Computed tomography
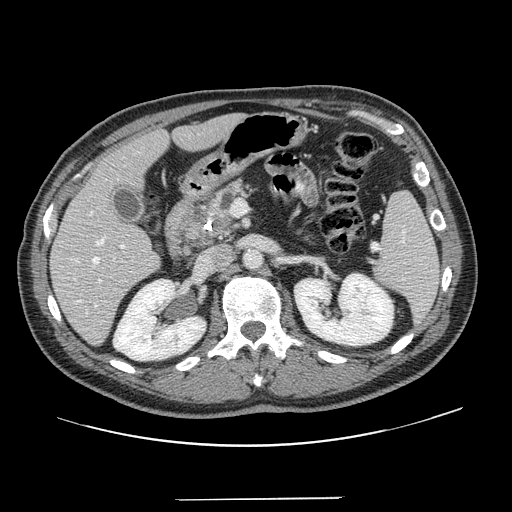 pancreas:
  - 179 176 262 252
  - 290 222 320 250